Abdomen, 512x512, CT 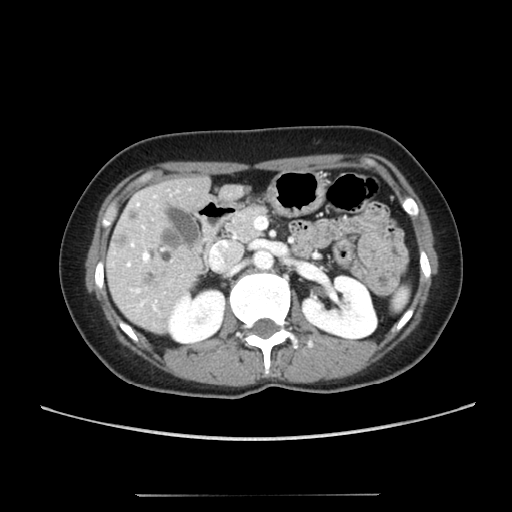
Liver: bounding box rect(218, 184, 246, 199); rect(105, 175, 212, 336).
Focal liver lesion: bounding box rect(144, 270, 159, 283); rect(241, 185, 250, 193); rect(127, 209, 138, 220); rect(112, 234, 126, 248); rect(160, 226, 182, 249).
Kidney: bounding box rect(169, 291, 224, 342); rect(303, 277, 376, 338).